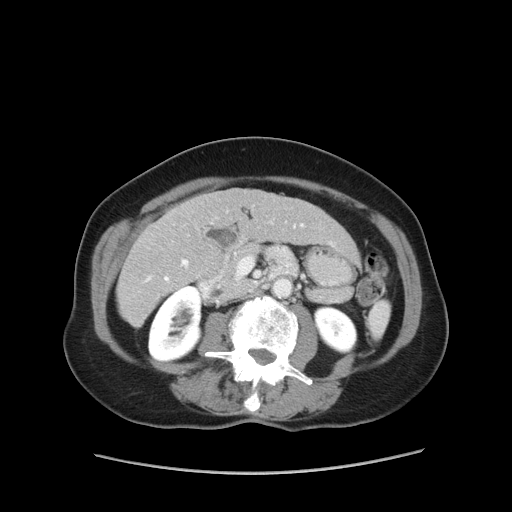

Liver | CT scan slice | 512x512

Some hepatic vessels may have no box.
{
  "hepatic_vessel": [
    "(166,277,167,279)",
    "(300,224,304,226)",
    "(181,259,188,267)",
    "(143,276,150,282)"
  ]
}